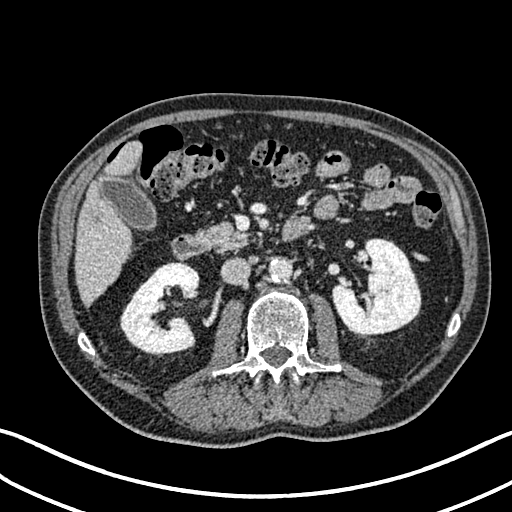

Computed tomography | 512x512
kidney:
  - region(333, 239, 420, 334)
  - region(121, 263, 198, 353)
liver:
  - region(104, 141, 141, 175)
  - region(76, 181, 130, 306)